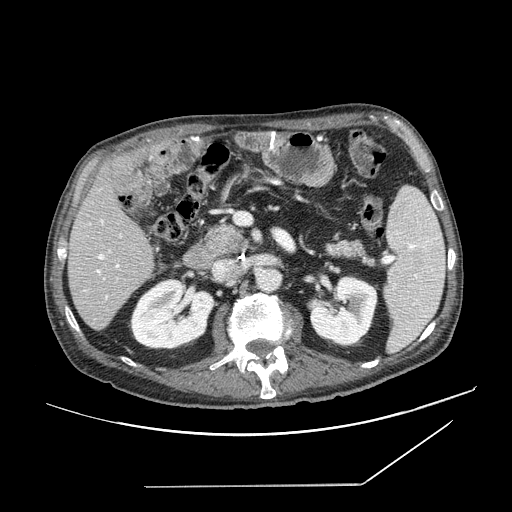
Image size 512x512. Computed tomography.
Annotated regions:
* pancreas: box(328, 242, 372, 264); box(207, 226, 245, 254)
* pancreatic tumor: box(232, 240, 242, 252)